CT slice; Slice 38/73
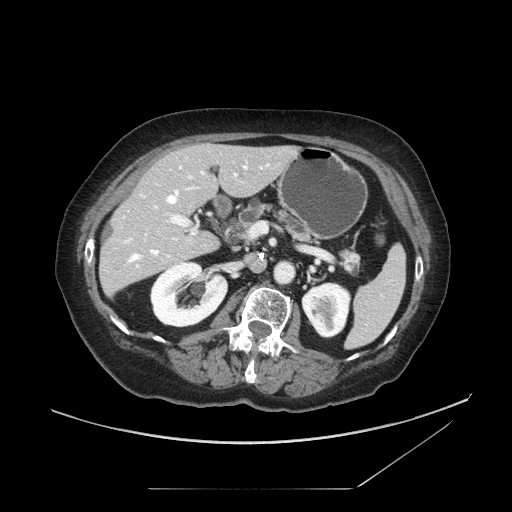

2 pancreas regions are bounded by <box>229,199,314,244</box>, <box>340,251,359,272</box>.